CT image | Image width 373 mm | Slice index 544
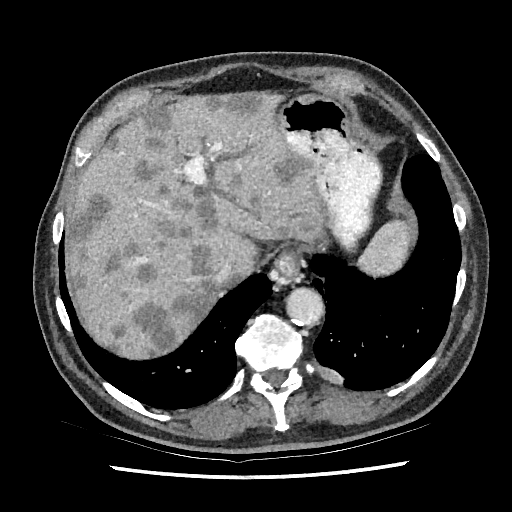 <segmentation>
  <liver>region(180, 329, 192, 341); region(73, 94, 330, 356); region(69, 230, 76, 277)</liver>
  <liver_lesion>region(137, 266, 156, 282); region(143, 111, 175, 151); region(207, 93, 263, 113); region(130, 245, 220, 354); region(249, 191, 262, 210); region(108, 136, 120, 151); region(299, 220, 314, 232); region(132, 160, 164, 182); region(115, 327, 125, 339); region(268, 148, 311, 186); region(228, 173, 242, 188); region(155, 186, 221, 248); region(273, 225, 294, 237); region(70, 193, 113, 293); region(103, 239, 143, 273)</liver_lesion>
</segmentation>